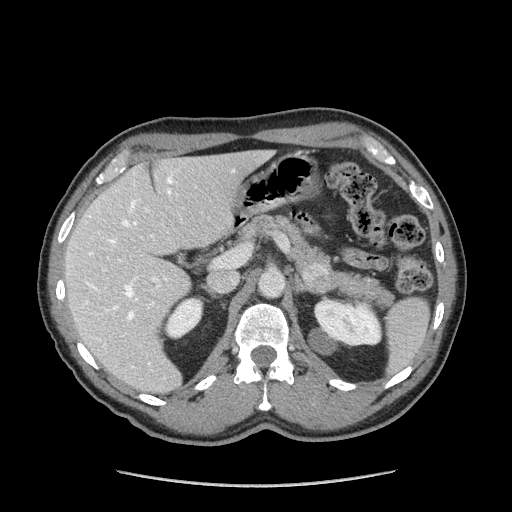

CT slice

pancreas: 238 215 392 306 | pancreatic tumor: 303 264 330 291